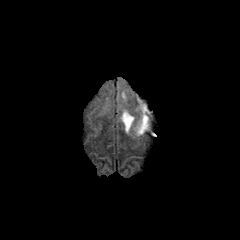
FLAIR MRI.
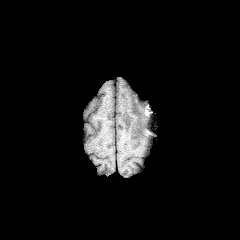
T1-weighted MR image.
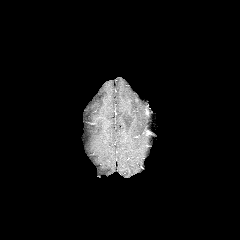
Post-contrast T1-weighted MR.
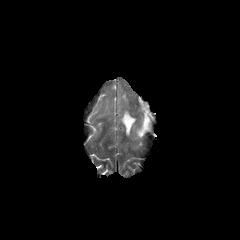
T2-weighted MR image.
<segmentation>
  <edema>118, 99, 151, 136</edema>
</segmentation>